Image size 240x240
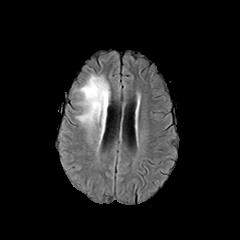
FLAIR MR.
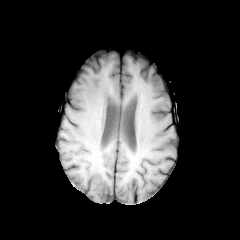
T1-weighted MR of the same slice.
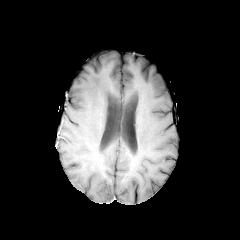
Post-contrast T1-weighted MR.
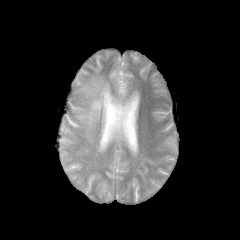
T2-weighted MR.
Edema: 75, 73, 110, 150.